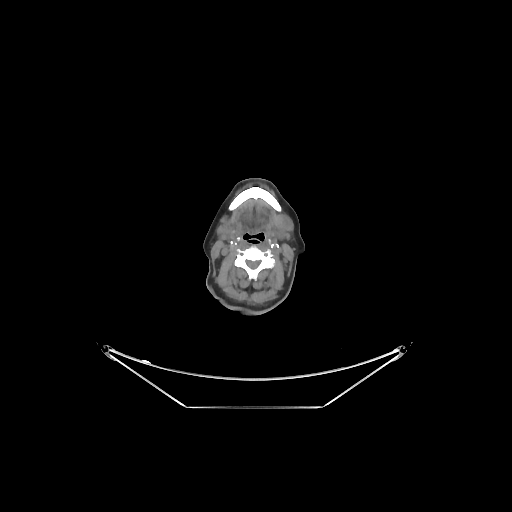

CT; Image size 512x512
2 bone regions appear at {"x1": 229, "y1": 187, "x2": 280, "y2": 211}, {"x1": 234, "y1": 245, "x2": 274, "y2": 279}.